512x512 px. Slice 314 of 423. Chest. CT.

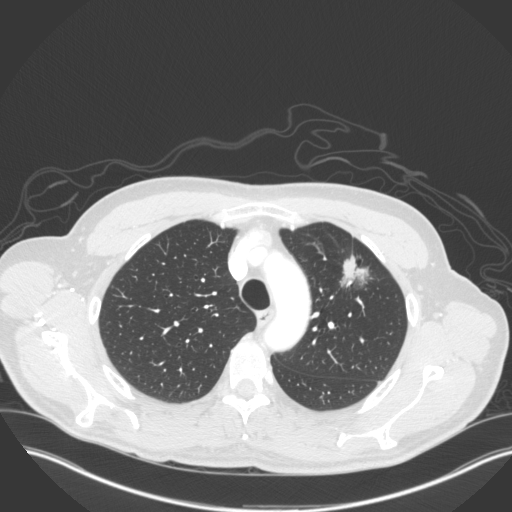 Lung tumor — (left=338, top=252, right=372, bottom=292).